FLAIR MRI.
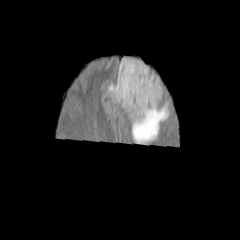
T1-weighted MRI.
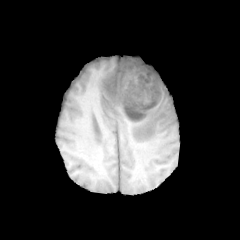
Post-contrast T1-weighted MRI.
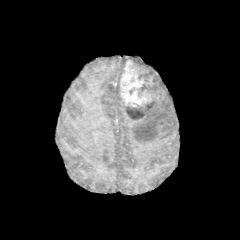
T2-weighted MR.
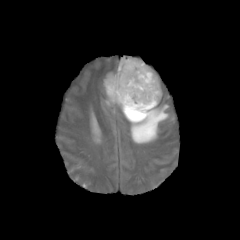
Findings:
• edema: bbox=[122, 93, 168, 142]; bbox=[102, 56, 144, 107]
• non-enhancing tumor core: bbox=[123, 58, 162, 119]
• enhancing tumor: bbox=[119, 59, 155, 107]